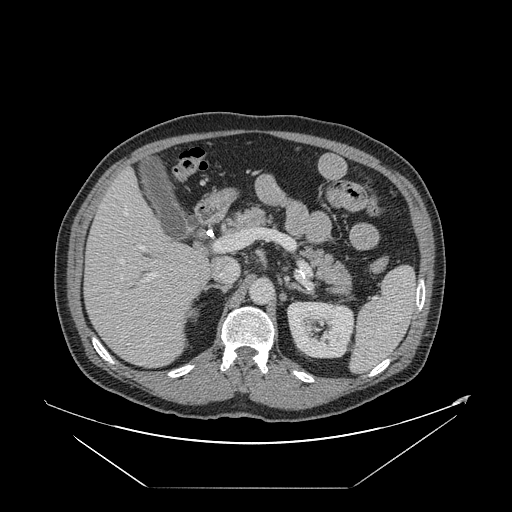 512x512. Computed tomography.
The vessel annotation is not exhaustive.
7 hepatic vessel regions are bounded by box=[144, 272, 156, 280]; box=[124, 208, 127, 215]; box=[120, 276, 122, 278]; box=[214, 233, 237, 250]; box=[120, 260, 123, 263]; box=[139, 246, 144, 250]; box=[145, 338, 147, 342].